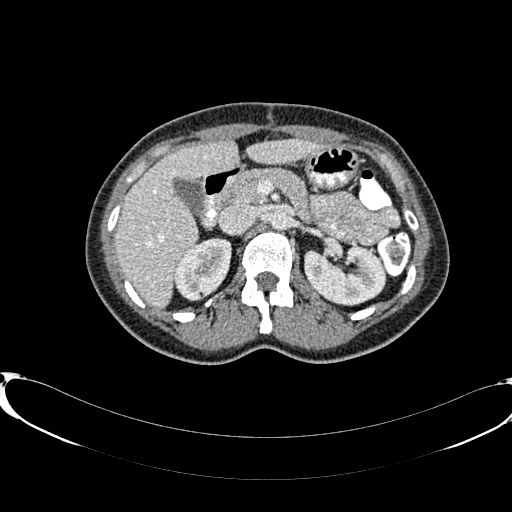 CT, 512x512 px

* kidney: <box>176,241,230,299</box>, <box>305,245,384,303</box>
* liver: <box>115,141,237,306</box>, <box>248,140,321,163</box>